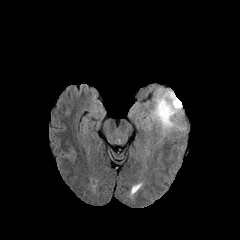
FLAIR MRI.
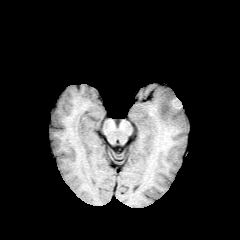
T1-weighted MR image.
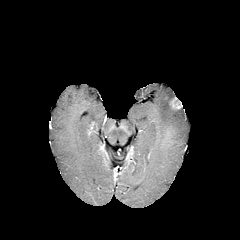
Post-contrast T1-weighted MR.
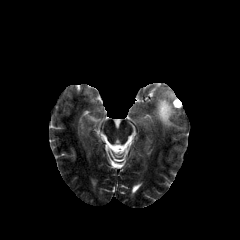
T2-weighted MR.
240x240 px
Edema at [x1=135, y1=86, x2=186, y2=136], [x1=131, y1=103, x2=142, y2=113].
Enhancing tumor at [x1=169, y1=96, x2=182, y2=110].